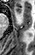

MR image. Medial temporal lobe. 35x55.

anterior_hippocampus:
  - 15, 7, 21, 13